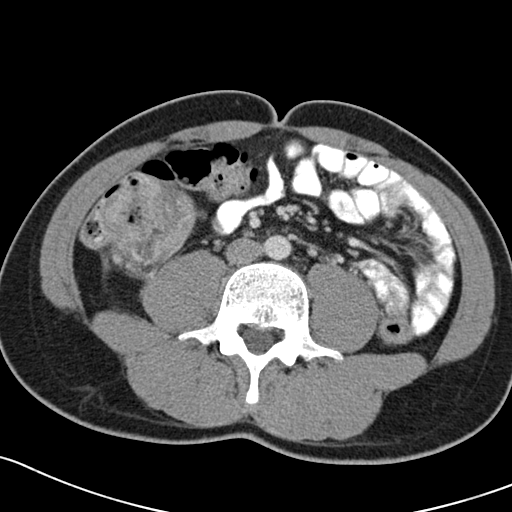 CT
The colon tumor is at x1=100, y1=173, x2=195, y2=264.